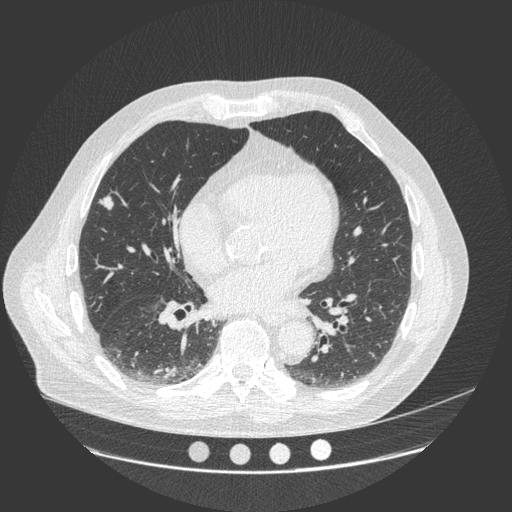
Computed tomography

The lung tumor is at [96, 195, 113, 210].